Image size 39x50. Medial temporal lobe. Slice 18/40. Field of view 39x50 mm. Magnetic resonance. 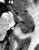
Posterior hippocampus: <bbox>17, 21, 32, 33</bbox>.
Anterior hippocampus: <bbox>11, 10, 31, 21</bbox>.